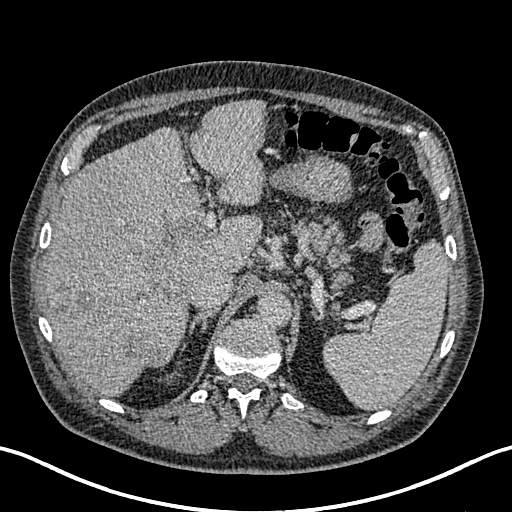

Liver; CT image
liver: [x1=191, y1=100, x2=263, y2=205], [x1=45, y1=126, x2=262, y2=395] | hepatic lesion: [x1=133, y1=219, x2=201, y2=303], [x1=56, y1=282, x2=71, y2=313], [x1=123, y1=332, x2=164, y2=365], [x1=73, y1=289, x2=95, y2=313]